CT image, 512x512
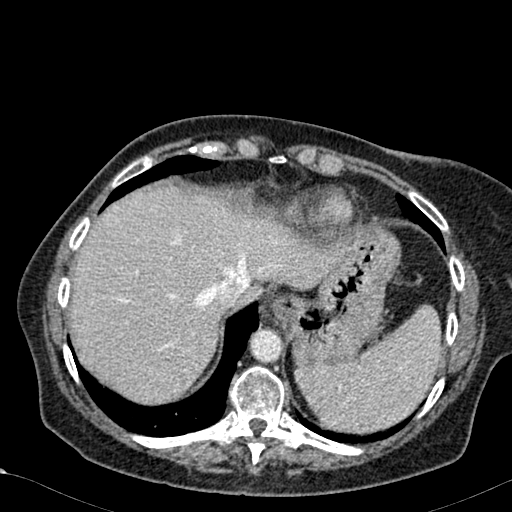
Liver: box=[71, 189, 330, 403].